FLAIR MR image.
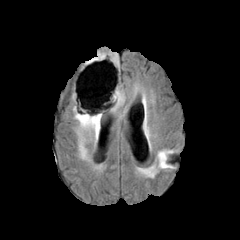
T1-weighted MR.
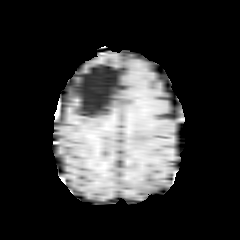
Post-contrast T1-weighted MRI.
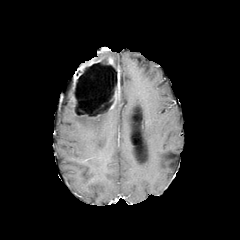
T2-weighted MR image.
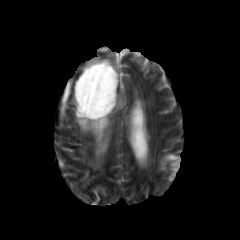
Head | 240x240 px
Annotated regions:
* edema: (x1=143, y1=117, x2=150, y2=136), (x1=79, y1=142, x2=90, y2=161), (x1=108, y1=53, x2=120, y2=65), (x1=110, y1=80, x2=129, y2=119), (x1=141, y1=92, x2=147, y2=107), (x1=158, y1=150, x2=173, y2=169), (x1=72, y1=104, x2=103, y2=145)
* non-enhancing tumor core: (x1=74, y1=74, x2=122, y2=117)
* enhancing tumor: (x1=110, y1=83, x2=120, y2=108)